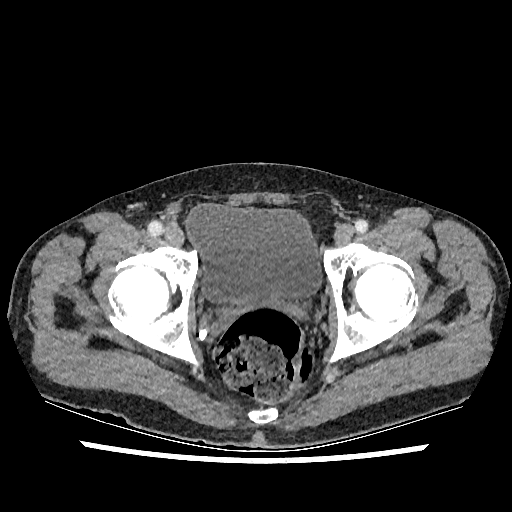

Computed tomography, Pelvis, Image size 512x512
The urinary bladder is bounded by 187 202 322 327.